FLAIR MRI.
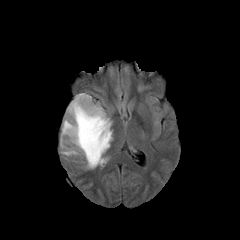
T1-weighted magnetic resonance.
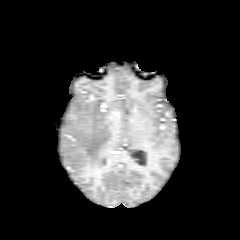
Post-contrast T1-weighted MR image.
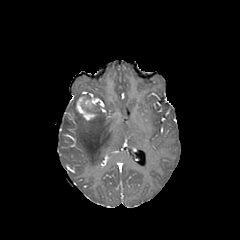
T2-weighted MR image.
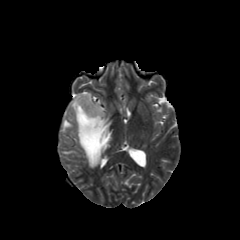
Edema — left=61, top=150, right=78, bottom=155; left=60, top=93, right=112, bottom=168.
Enhancing tumor — left=76, top=97, right=97, bottom=120.